Computed tomography

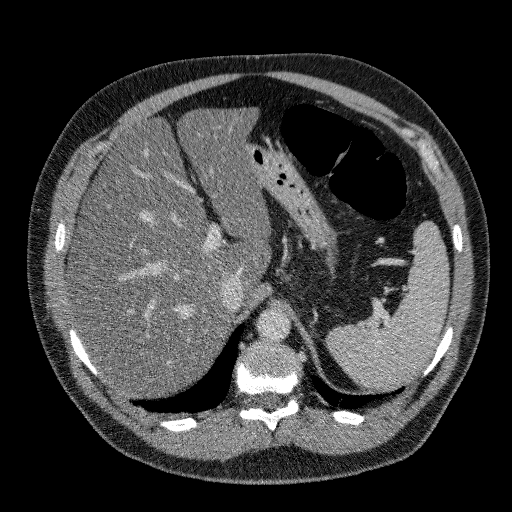
{
  "liver": [
    "rect(67, 107, 270, 396)"
  ]
}